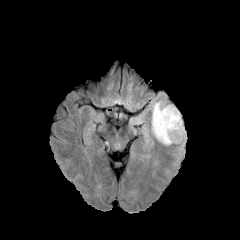
FLAIR magnetic resonance.
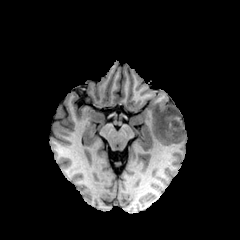
T1-weighted MRI.
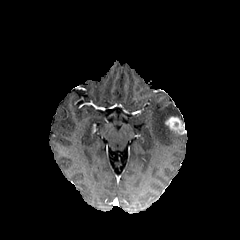
Same slice, post-contrast T1-weighted MR.
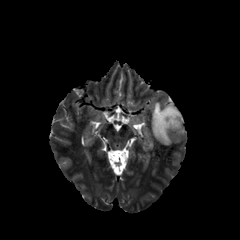
T2-weighted MR image of the same slice.
Enhancing tumor at 165:117:185:133.
Edema at 151:101:180:144.